CT scan slice; 512x512; Field of view 366 mm wide, 5.00 mm slice spacing; Abdomen; Slice 34/45
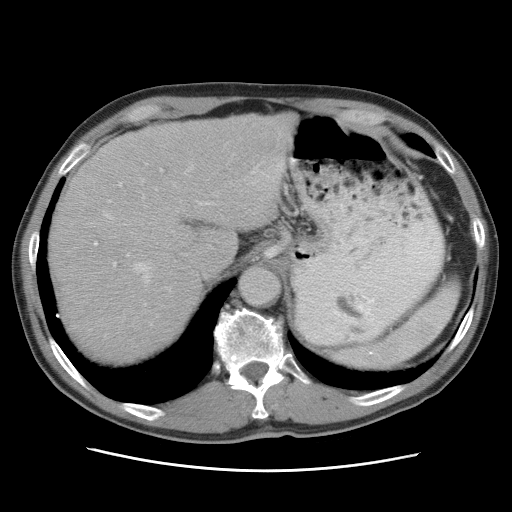
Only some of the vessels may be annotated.
- hepatic vessel (top 15 of 17): 251:165:258:174, 140:178:143:184, 118:183:121:186, 142:196:144:198, 103:212:111:218, 197:202:213:205, 261:162:263:163, 160:169:162:171, 126:254:129:256, 133:262:151:283, 185:164:192:174, 93:241:97:245, 229:181:232:184, 165:207:168:209, 112:262:115:266